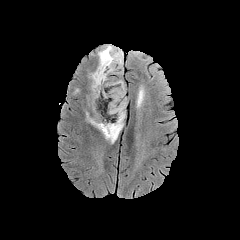
FLAIR magnetic resonance.
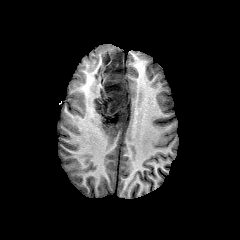
T1-weighted magnetic resonance of the same slice.
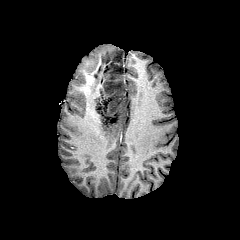
Post-contrast T1-weighted magnetic resonance.
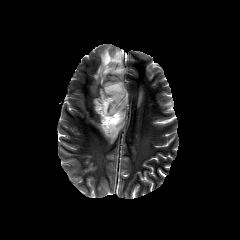
Same slice, T2-weighted MR image.
Brain.
non-enhancing tumor core: 96:52:121:73, 96:81:126:127 | edema: 136:88:143:105, 96:45:120:63, 86:70:127:143